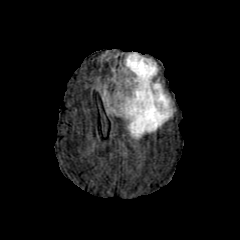
FLAIR magnetic resonance.
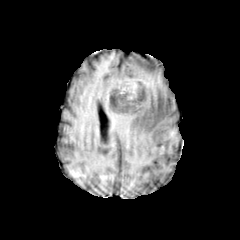
T1-weighted MR image.
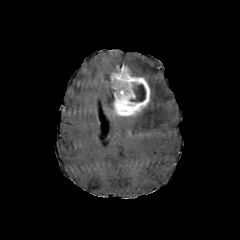
Post-contrast T1-weighted MR of the same slice.
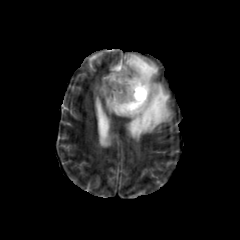
T2-weighted MR of the same slice.
240x240 px | Head
2 edema regions appear at bbox(100, 84, 113, 113); bbox(123, 52, 172, 138). The enhancing tumor appears at bbox(111, 65, 149, 116). The non-enhancing tumor core appears at bbox(131, 84, 145, 102).